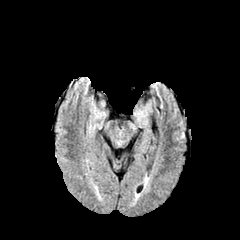
FLAIR MR.
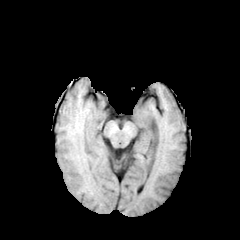
T1-weighted MR of the same slice.
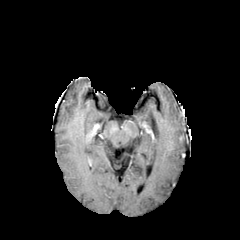
Post-contrast T1-weighted MR.
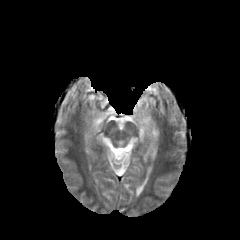
T2-weighted MRI of the same slice.
Head
edema: {"x1": 134, "y1": 106, "x2": 149, "y2": 128}